FLAIR magnetic resonance.
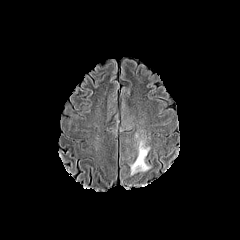
T1-weighted MR.
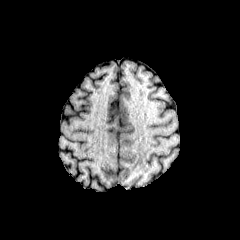
Post-contrast T1-weighted MRI.
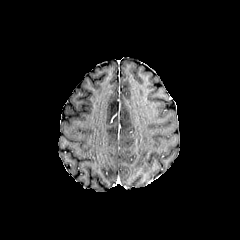
T2-weighted MRI.
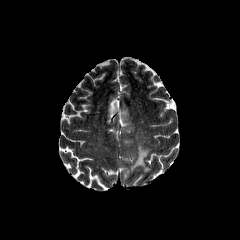
Head
Edema at region(130, 140, 149, 172).